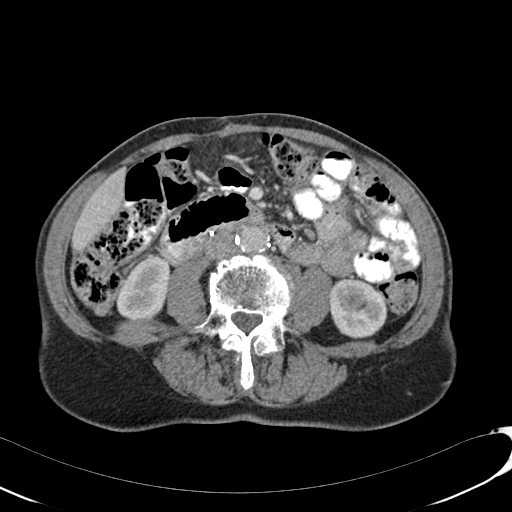

CT scan slice; 512x512 px; Abdomen
liver: 73:168:125:249 | kidney: 117:256:169:319, 329:279:385:337